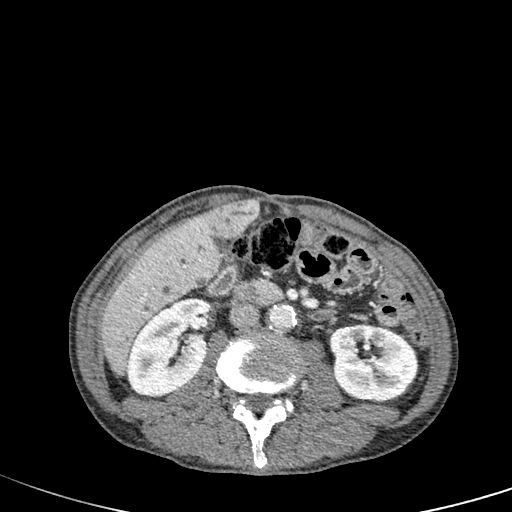

CT image | 512x512 px | Liver

Liver: x1=101, y1=210, x2=222, y2=376.
Liver lesion: x1=206, y1=199, x2=259, y2=237.
Kidney: x1=331, y1=325, x2=417, y2=400; x1=127, y1=299, x2=209, y2=395.